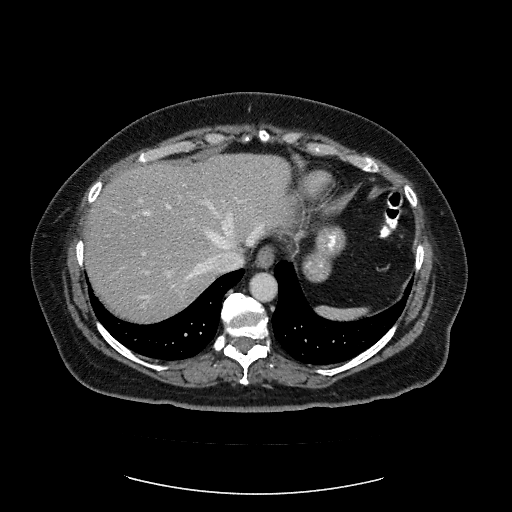
Abdomen. CT slice. Image size 512x512.

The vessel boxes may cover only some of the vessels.
• hepatic vessel: [139, 199, 142, 202], [184, 184, 186, 186], [133, 216, 134, 217], [143, 252, 145, 255], [144, 211, 150, 214], [207, 232, 230, 247], [166, 271, 173, 276], [189, 257, 215, 277], [167, 204, 170, 207], [222, 214, 232, 234], [248, 224, 264, 242], [202, 199, 216, 211], [138, 295, 150, 300], [146, 270, 148, 273], [107, 234, 110, 236]